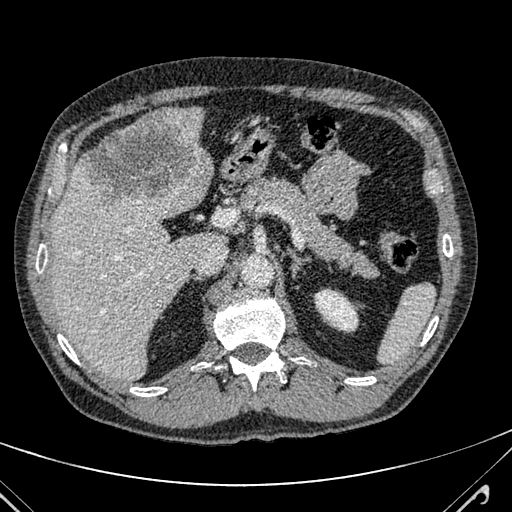
512x512 | CT scan slice | Liver
3 liver regions appear at 50 161 225 379, 164 108 204 146, 126 120 141 128. The hepatic lesion is at 78 110 210 205.